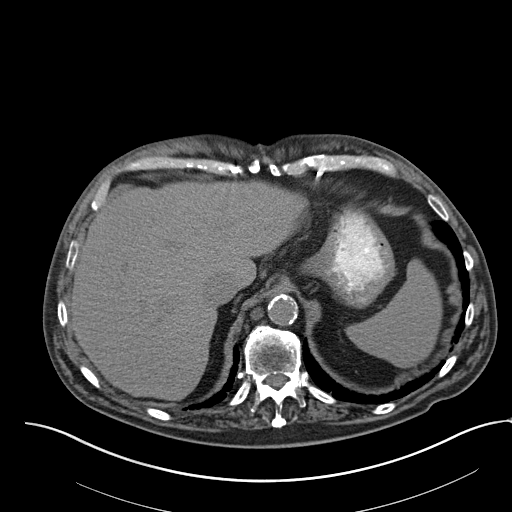

CT scan slice

<segmentation>
  <spleen>348,263,441,366</spleen>
</segmentation>